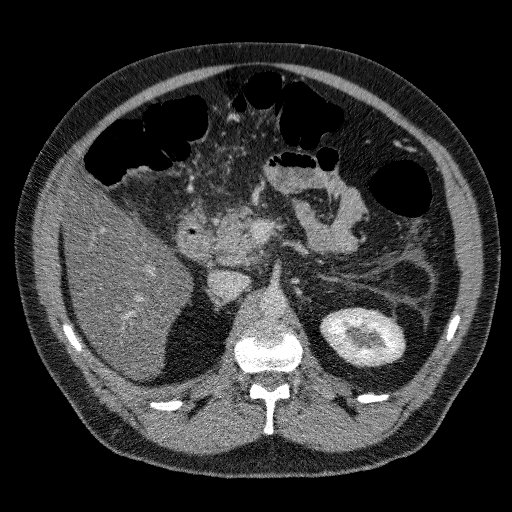

512x512, CT image
Segmented structures:
• liver: l=63, t=181, r=190, b=378
• kidney: l=322, t=309, r=403, b=364